Slice index 84 | Computed tomography | Field of view 487x487 mm
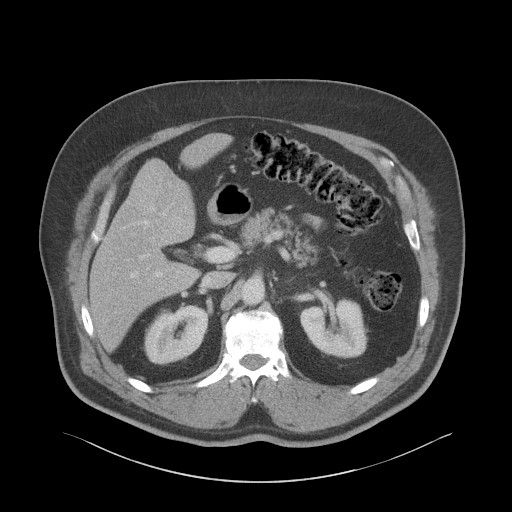
2 kidney regions appear at rect(301, 300, 365, 356); rect(145, 306, 207, 362). 2 liver regions are bounded by rect(91, 162, 195, 346); rect(185, 136, 225, 168).